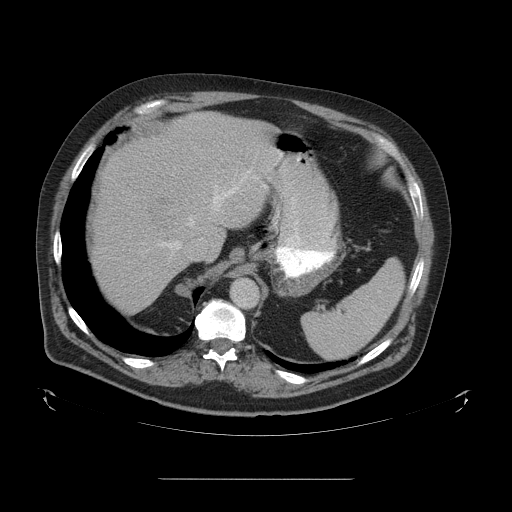
CT slice, Liver

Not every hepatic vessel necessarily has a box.
<segmentation>
  <hepatic_vessel>bbox(142, 242, 146, 243); bbox(208, 178, 238, 220); bbox(221, 222, 224, 224); bbox(161, 264, 165, 265); bbox(186, 216, 195, 227); bbox(199, 238, 205, 241); bbox(156, 240, 200, 264)</hepatic_vessel>
  <liver_tumor>bbox(158, 196, 171, 206)</liver_tumor>
</segmentation>